FLAIR MR.
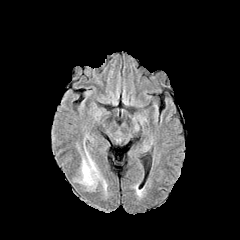
T1-weighted MR.
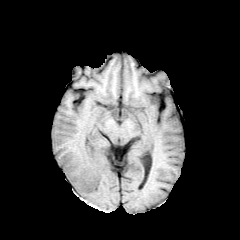
Post-contrast T1-weighted MR image.
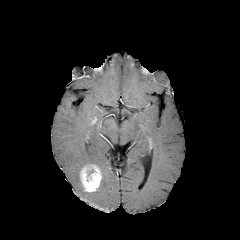
T2-weighted MRI.
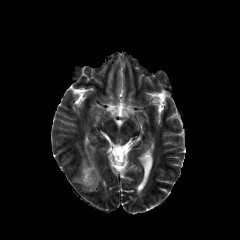
Image size 240x240.
Findings:
* enhancing tumor: (x1=80, y1=165, x2=100, y2=191)
* edema: (x1=81, y1=149, x2=95, y2=168)